Abdomen. Image size 512x512. CT. Slice index 78.

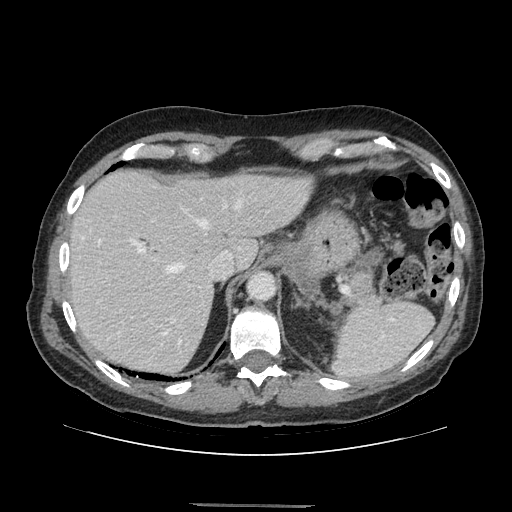

pancreas: 351,271,372,297